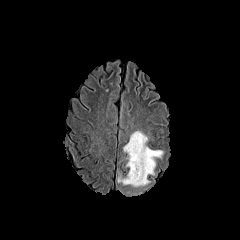
FLAIR magnetic resonance.
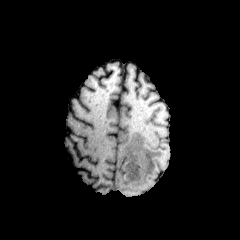
T1-weighted MR.
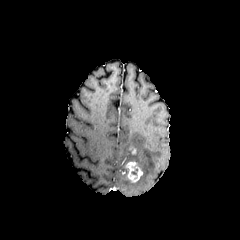
Post-contrast T1-weighted magnetic resonance.
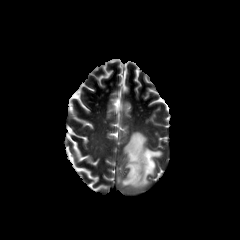
T2-weighted MR of the same slice.
Head
• edema: left=116, top=131, right=161, bottom=194
• enhancing tumor: left=125, top=161, right=143, bottom=182